240x240 px; Head
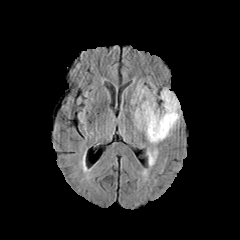
FLAIR MR image.
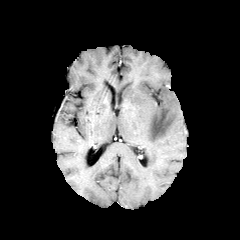
Same slice, T1-weighted MR.
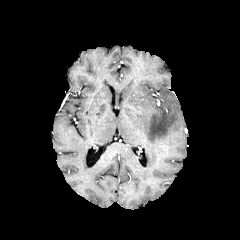
Post-contrast T1-weighted MRI of the same slice.
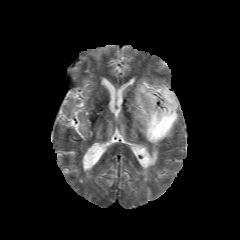
T2-weighted MRI.
Edema: bbox(135, 83, 180, 143).